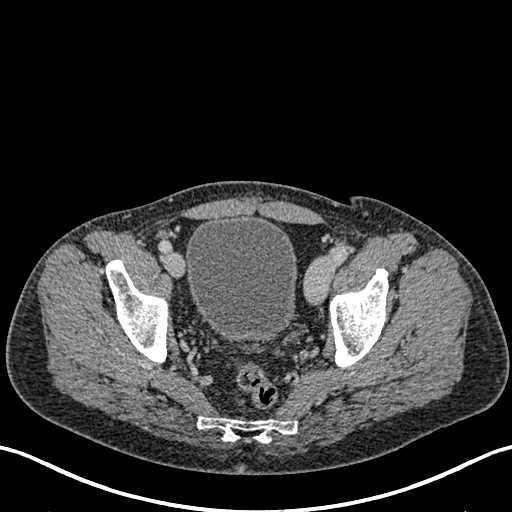

CT slice; Pelvis
<segmentation>
  <urinary_bladder>(x1=185, y1=215, x2=296, y2=341)</urinary_bladder>
</segmentation>